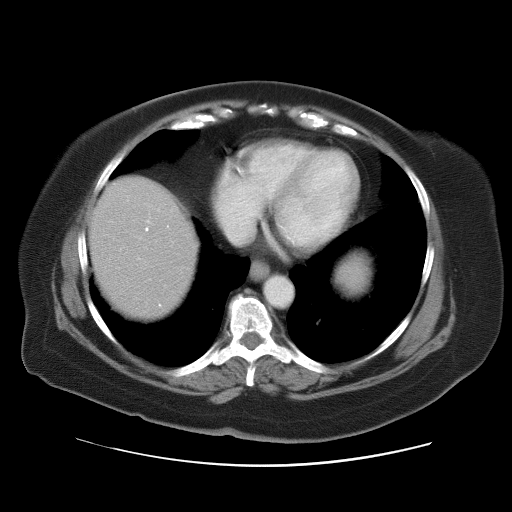
CT
Segmented structures:
* spleen: region(334, 257, 370, 296)